FLAIR MR image.
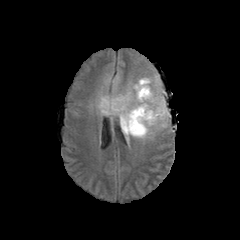
T1-weighted magnetic resonance.
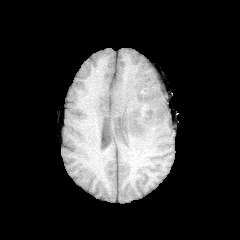
Post-contrast T1-weighted magnetic resonance.
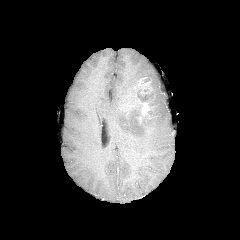
T2-weighted MR image.
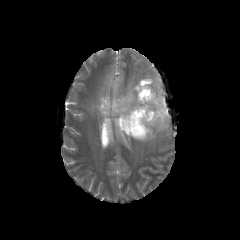
240x240 px
Findings:
• edema: <bbox>96, 80, 171, 141</bbox>, <bbox>124, 78, 142, 96</bbox>
• non-enhancing tumor core: <bbox>104, 94, 127, 115</bbox>, <bbox>126, 88, 158, 130</bbox>
• enhancing tumor: <bbox>138, 102, 152, 119</bbox>, <bbox>119, 100, 127, 111</bbox>, <bbox>137, 80, 149, 91</bbox>